Liver, CT slice, Slice index 189 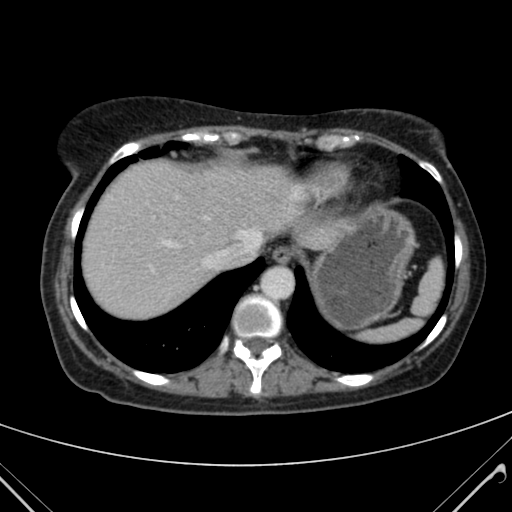
{"liver": ["81:159:343:318"]}